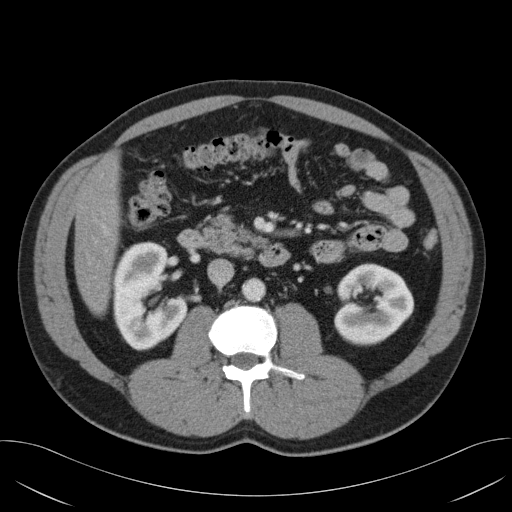
CT slice. 512x512.

<segmentation>
  <pancreas>(left=196, top=212, right=267, bottom=259)</pancreas>
</segmentation>